CT scan slice; Slice 218 of 605
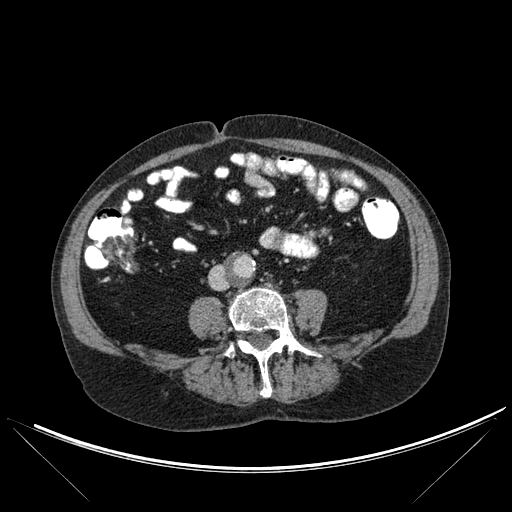
The bone is bounded by 225:288:306:396.